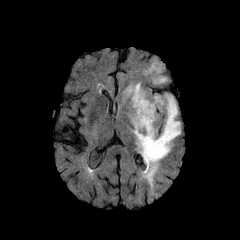
FLAIR MRI.
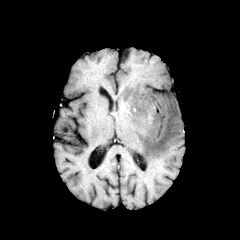
Same slice, T1-weighted MR.
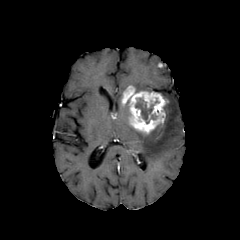
Post-contrast T1-weighted MR.
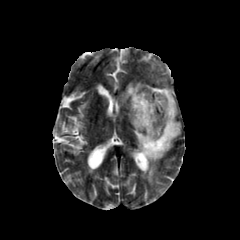
T2-weighted magnetic resonance.
Image size 240x240
• enhancing tumor: 122,85,169,134
• edema: 133,93,180,183; 132,82,141,90
• non-enhancing tumor core: 136,102,149,122